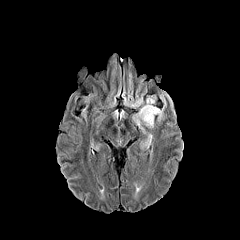
FLAIR magnetic resonance.
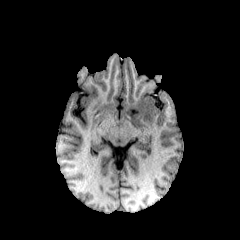
T1-weighted MRI.
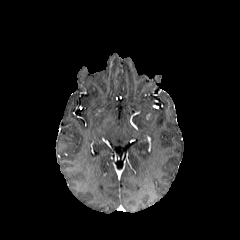
Post-contrast T1-weighted MRI.
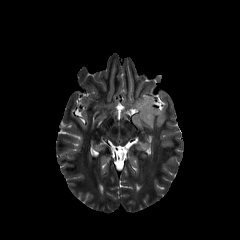
T2-weighted magnetic resonance.
Brain
Edema: region(132, 92, 171, 132); region(133, 97, 142, 107).